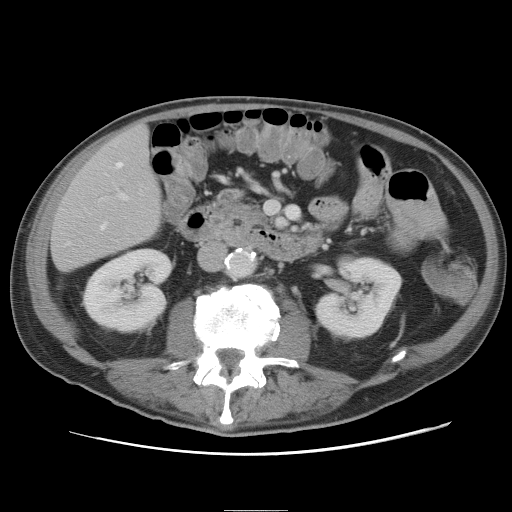

Abdomen | CT scan slice

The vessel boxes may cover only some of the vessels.
5 hepatic vessel regions appear at box=[118, 190, 126, 199]; box=[68, 242, 70, 244]; box=[138, 126, 141, 127]; box=[101, 223, 107, 229]; box=[117, 163, 122, 167].